FLAIR MR image.
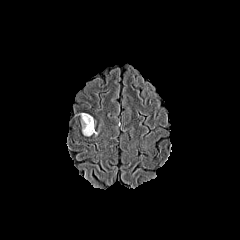
T1-weighted MR.
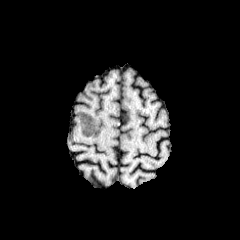
Post-contrast T1-weighted MR image.
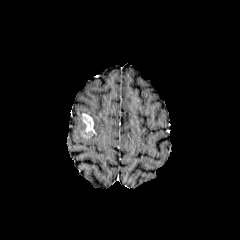
T2-weighted MR image.
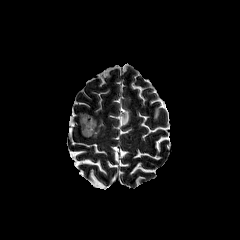
Non-enhancing tumor core at x1=81, y1=113, x2=96, y2=138.
Enhancing tumor at x1=83, y1=114, x2=94, y2=132.